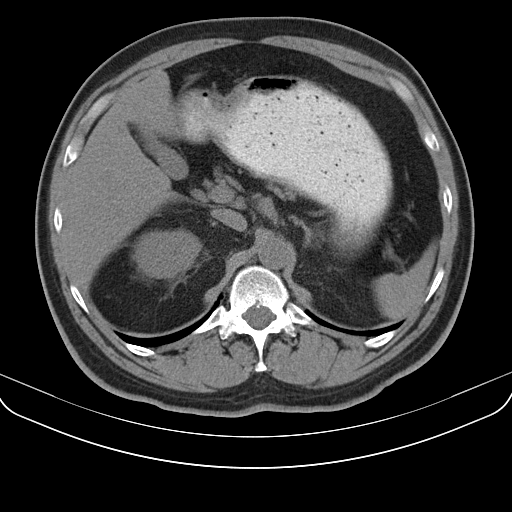
512x512. Abdomen. CT slice. The spleen lies within (left=376, top=244, right=433, bottom=318).